Computed tomography | Abdomen
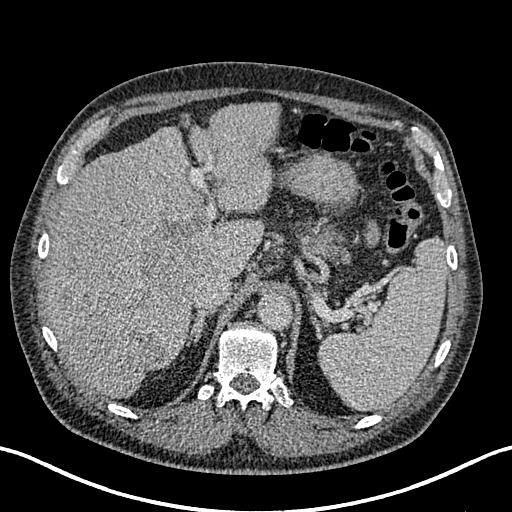

Focal liver lesion: 141 217 209 306, 121 330 163 375, 232 153 262 181, 129 290 153 306.
Liver: 192 103 280 211, 45 127 263 397.